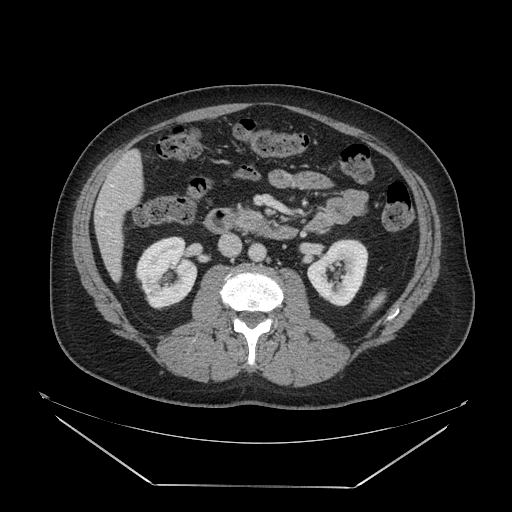
Computed tomography, Abdomen

Pancreatic tumor at region(248, 218, 267, 233).
Pancreas at region(243, 211, 263, 220).